FLAIR magnetic resonance.
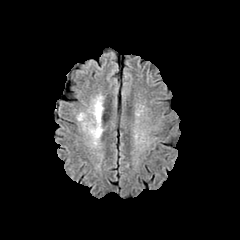
T1-weighted MR image.
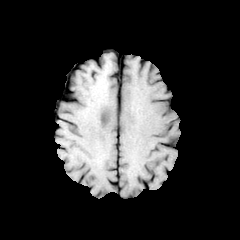
Post-contrast T1-weighted MR.
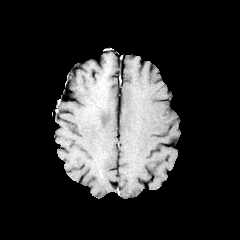
T2-weighted MR.
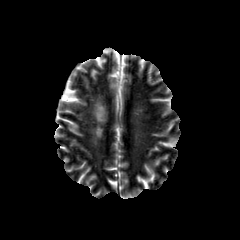
240x240 px; Brain
Edema = l=76, t=113, r=86, b=129; l=86, t=94, r=103, b=147.